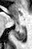 MR image, Hippocampus

Posterior hippocampus: 13, 28, 25, 40.